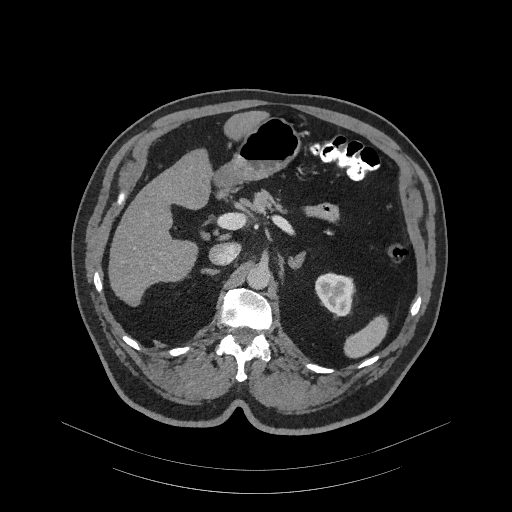

Abdomen; CT scan slice
The pancreas lies within 251,190,284,212.